CT

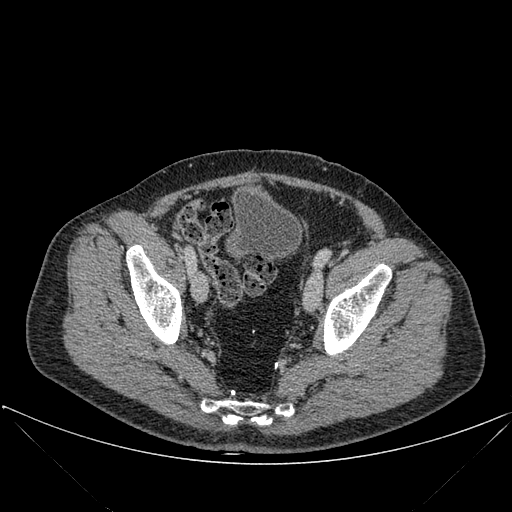

Bone — (left=275, top=406, right=293, bottom=416), (left=222, top=415, right=244, bottom=426), (left=201, top=400, right=267, bottom=412), (left=250, top=416, right=272, bottom=426), (left=324, top=264, right=391, bottom=354), (left=126, top=245, right=181, bottom=343).